CT | Slice index 525 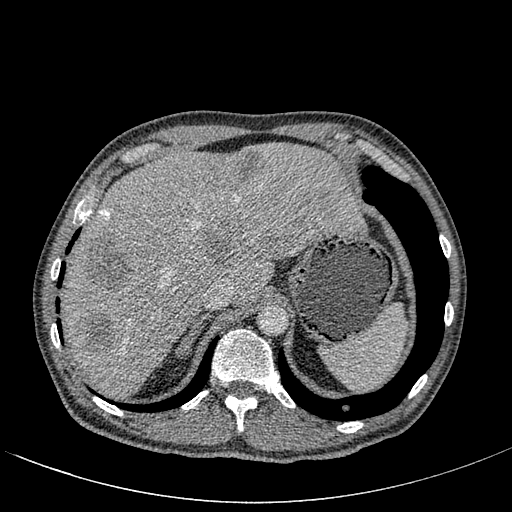
The liver is located at x1=63 y1=143 x2=366 y2=397. 6 focal liver lesion regions appear at x1=82 y1=314 x2=114 y2=347, x1=205 y1=219 x2=245 y2=265, x1=318 y1=194 x2=329 y2=205, x1=205 y1=150 x2=262 y2=189, x1=87 y1=231 x2=133 y2=289, x1=266 y1=237 x2=275 y2=243.